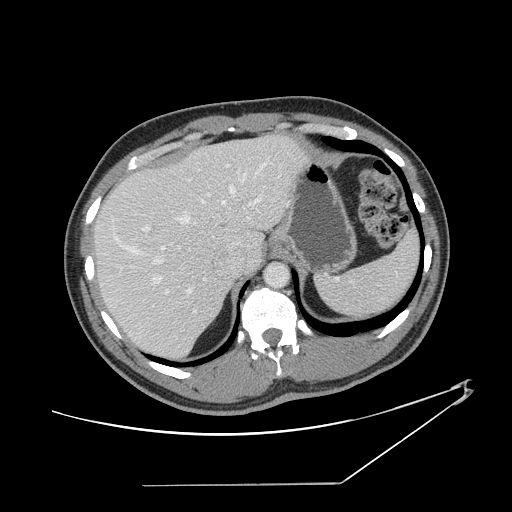
512x512 | CT slice | Abdomen

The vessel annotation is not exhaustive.
partial: true
hepatic_vessel:
  # 15 of 24 shown
  - <box>142,226,149,230</box>
  - <box>224,164,229,166</box>
  - <box>117,266,121,271</box>
  - <box>257,162,266,173</box>
  - <box>176,213,195,223</box>
  - <box>154,257,162,263</box>
  - <box>251,196,261,205</box>
  - <box>127,246,142,253</box>
  - <box>186,287,191,293</box>
  - <box>152,275,161,283</box>
  - <box>277,170,281,178</box>
  - <box>113,231,121,244</box>
  - <box>222,201,225,204</box>
  - <box>230,186,234,196</box>
  - <box>239,174,245,182</box>